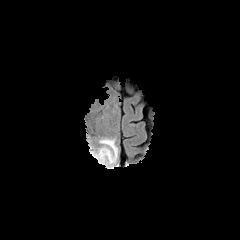
FLAIR MRI.
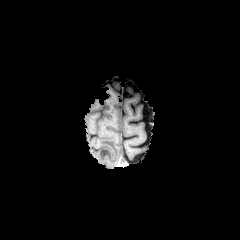
Same slice, T1-weighted MRI.
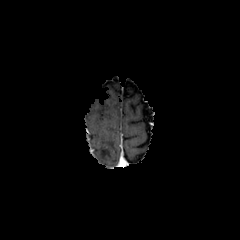
Post-contrast T1-weighted MR.
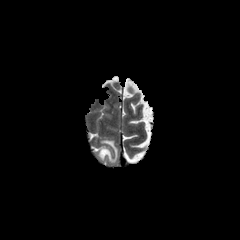
T2-weighted MR image.
Head | 240x240
edema:
  - <box>100,148,114,162</box>
  - <box>101,138,117,155</box>